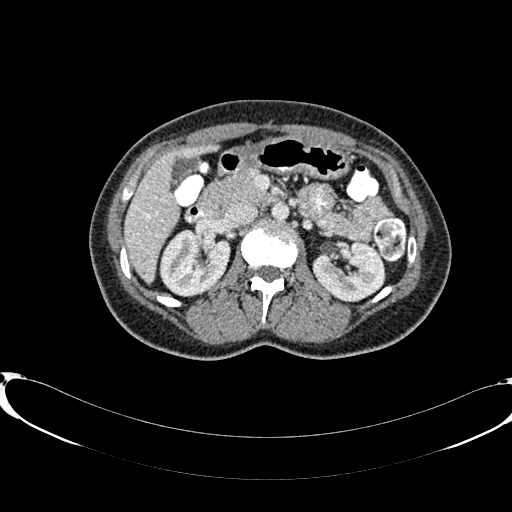
CT.
Liver: l=124, t=145, r=218, b=281.
Kidney: l=161, t=231, r=228, b=295; l=314, t=244, r=383, b=300.